FLAIR MR image.
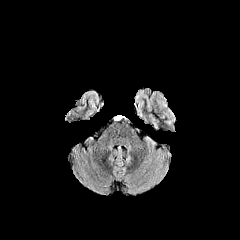
T1-weighted MR.
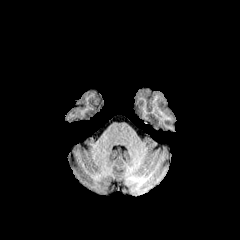
Post-contrast T1-weighted MR image.
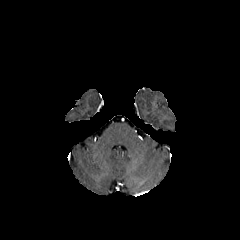
T2-weighted magnetic resonance.
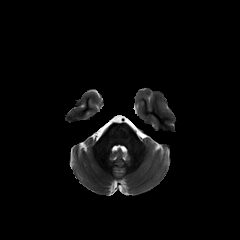
Edema = [157,95,173,119].